FLAIR MR.
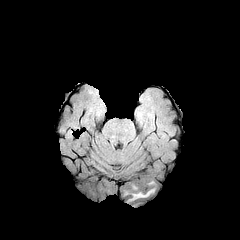
T1-weighted MR image.
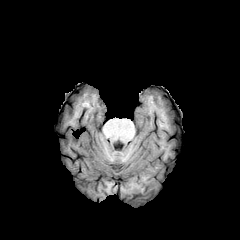
Post-contrast T1-weighted magnetic resonance.
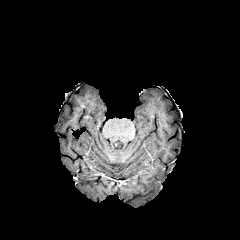
T2-weighted magnetic resonance.
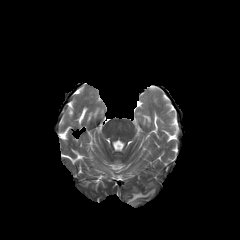
240x240 | Brain
Edema — (127, 187, 155, 202).